CT. Slice 247 of 333.

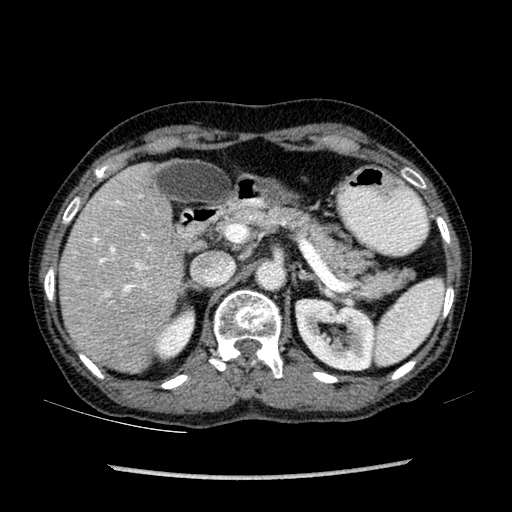
{
  "kidney": [
    "left=155, top=312, right=193, bottom=356",
    "left=296, top=300, right=373, bottom=369"
  ],
  "liver": [
    "left=60, top=170, right=182, bottom=370"
  ]
}